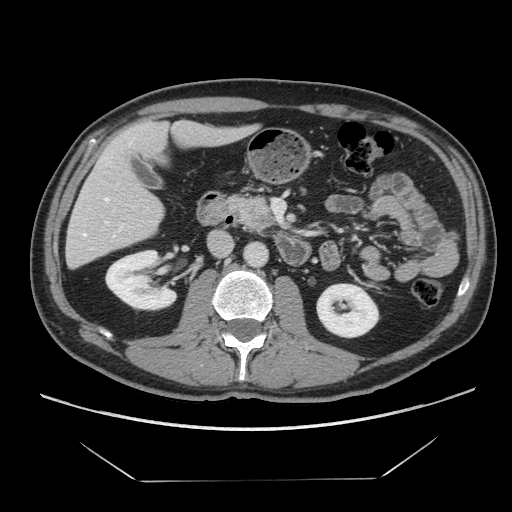

CT; 512x512 px
Findings:
- pancreas: (x1=229, y1=196, x2=272, y2=231)
- pancreatic tumor: (x1=245, y1=207, x2=273, y2=229)